FLAIR MR image.
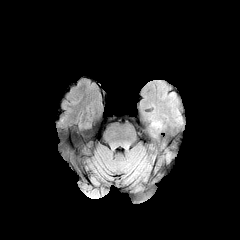
T1-weighted MR image.
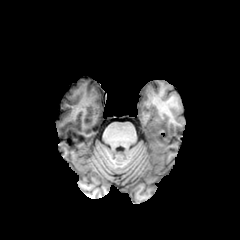
Post-contrast T1-weighted MR image.
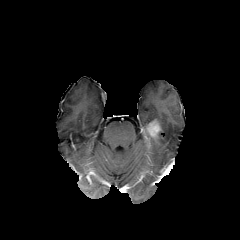
T2-weighted MR.
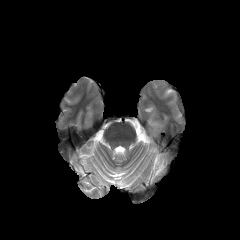
{"enhancing_tumor": ["<bbox>146, 120, 161, 139</bbox>"]}